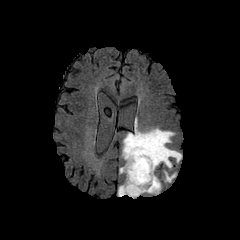
FLAIR MRI.
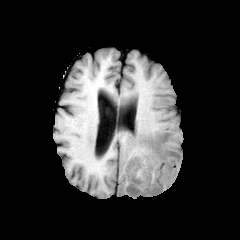
T1-weighted MR.
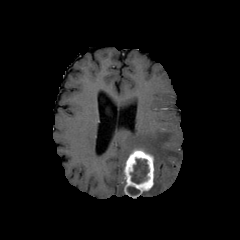
Post-contrast T1-weighted MRI.
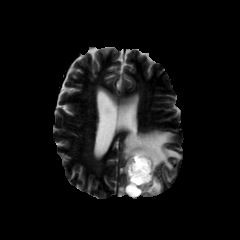
Same slice, T2-weighted MRI.
Head
Non-enhancing tumor core: [x1=131, y1=159, x2=147, y2=183], [x1=128, y1=186, x2=139, y2=194].
Edema: [x1=162, y1=170, x2=175, y2=182], [x1=143, y1=174, x2=162, y2=194], [x1=122, y1=117, x2=181, y2=171], [x1=118, y1=184, x2=126, y2=196].
Enhancing tumor: [x1=123, y1=148, x2=154, y2=197].